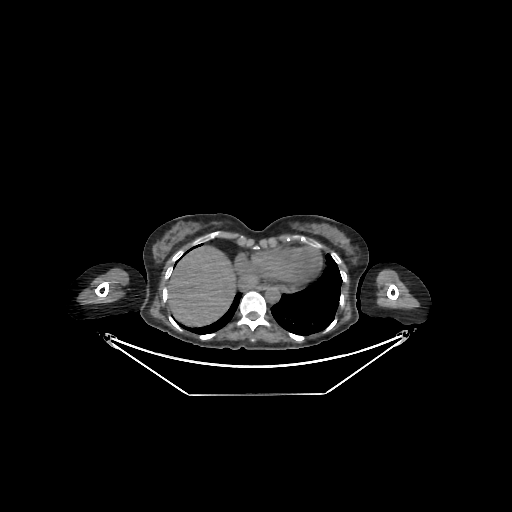
Image size 512x512; CT scan slice
Liver: 168:246:234:325.